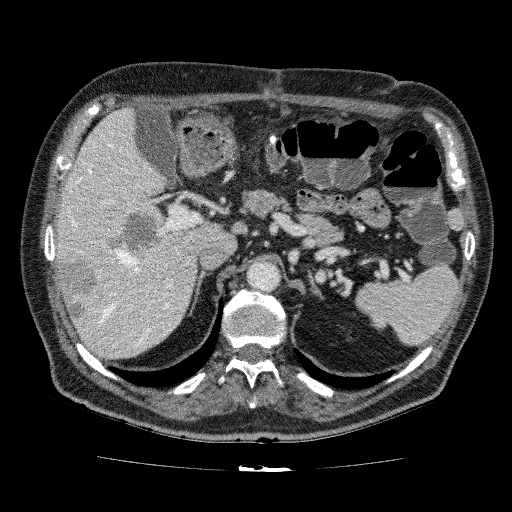
Computed tomography
Liver lesion: bounding box region(56, 249, 110, 322); region(166, 313, 174, 320); region(105, 208, 162, 258).
Liver: bounding box region(55, 107, 237, 359).